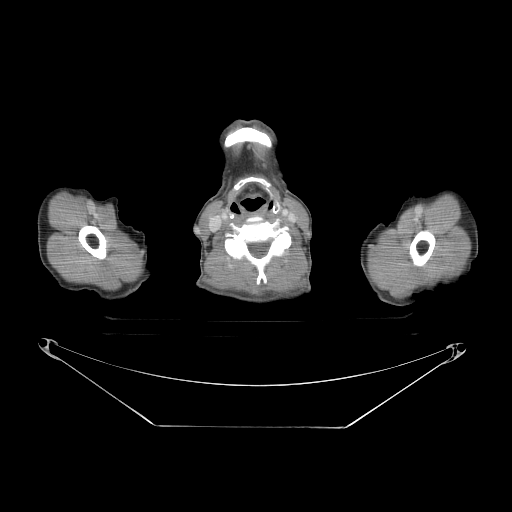 CT scan slice.

Annotated regions:
- bone: region(225, 128, 270, 146); region(410, 230, 434, 266); region(79, 226, 106, 258); region(225, 217, 290, 280)